CT scan slice
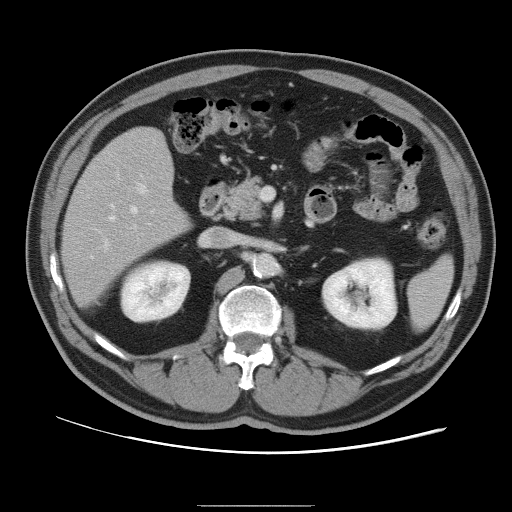 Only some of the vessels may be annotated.
Hepatic vessel — 97 229 101 232, 116 168 119 179, 137 184 146 193, 109 216 115 219, 130 206 137 213, 91 255 92 257, 132 224 136 230, 151 210 154 212, 111 204 114 209, 102 238 109 250, 140 174 142 177.